FLAIR MR image.
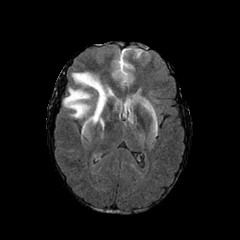
T1-weighted MRI.
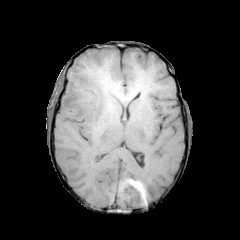
Post-contrast T1-weighted magnetic resonance.
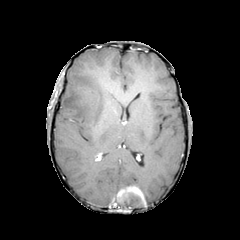
T2-weighted magnetic resonance.
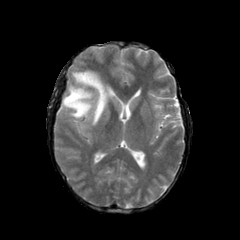
The edema is located at box(63, 71, 114, 125).